Image size 240x240, Slice 87 of 155
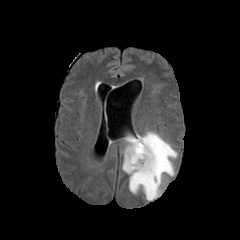
FLAIR magnetic resonance.
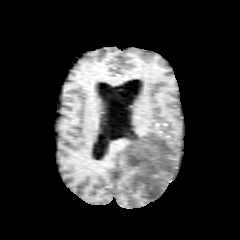
Same slice, T1-weighted magnetic resonance.
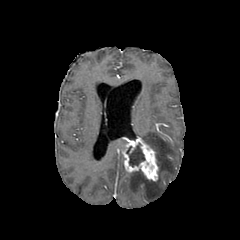
Post-contrast T1-weighted MR image.
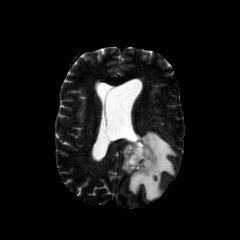
T2-weighted MR image of the same slice.
Non-enhancing tumor core: left=129, top=143, right=144, bottom=165.
Edema: left=122, top=130, right=177, bottom=200.
Enhancing tumor: left=123, top=136, right=158, bottom=181.